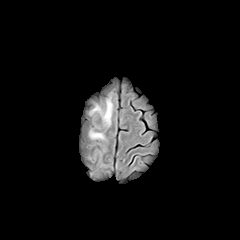
FLAIR MR.
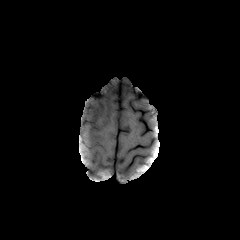
T1-weighted MRI.
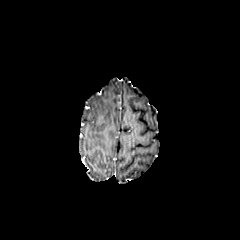
Post-contrast T1-weighted MRI of the same slice.
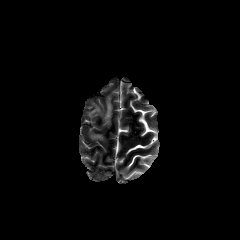
T2-weighted MR.
Head | 240x240
edema:
  - 103:99:112:124
  - 91:133:103:138